FLAIR MR.
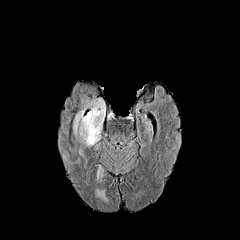
T1-weighted MR image.
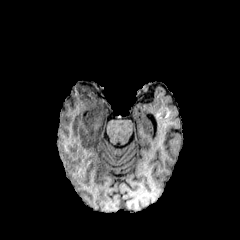
Post-contrast T1-weighted MR image.
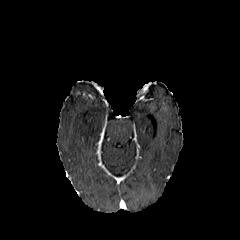
T2-weighted magnetic resonance.
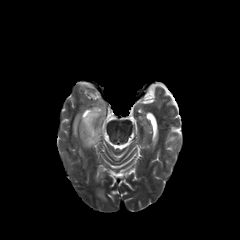
Brain
{"edema": [{"x1": 73, "y1": 100, "x2": 105, "y2": 147}]}